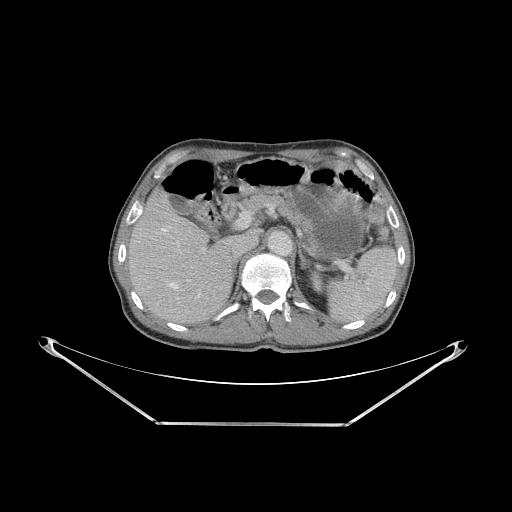
Abdomen, CT slice
<segmentation>
  <liver>[130, 186, 263, 322]</liver>
  <bone>[398, 247, 404, 264], [127, 205, 140, 223], [168, 323, 186, 330], [242, 254, 291, 320], [343, 320, 363, 328], [386, 291, 395, 306], [131, 292, 142, 308], [388, 210, 398, 227], [118, 245, 125, 261]</bone>
</segmentation>